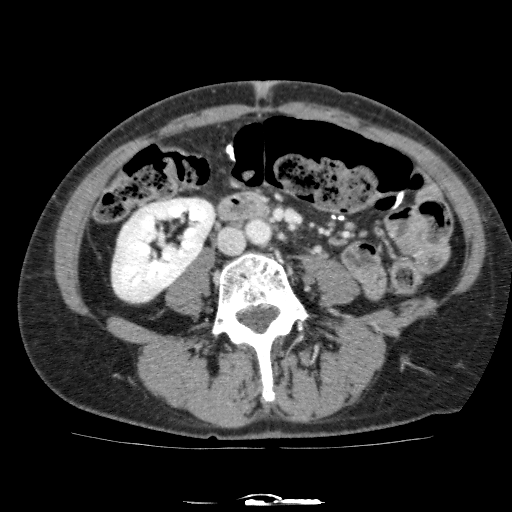

512x512; CT

<segmentation>
  <kidney>112,199,214,301</kidney>
</segmentation>